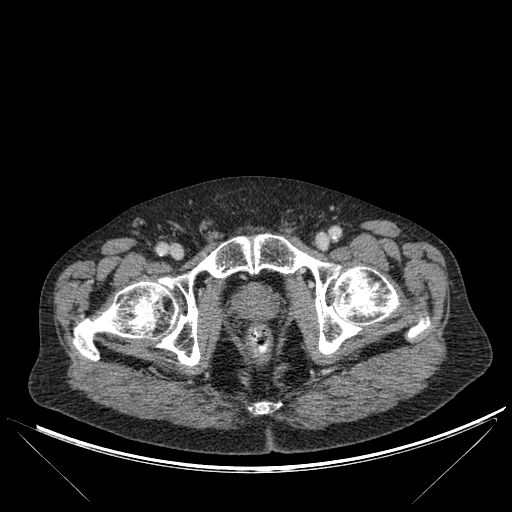
CT

Bone — x1=73 y1=234 x2=399 y2=366, x1=256 y1=402 x2=269 y2=413, x1=408 y1=317 x2=429 y2=338.